Slice 425 of 677. Computed tomography.

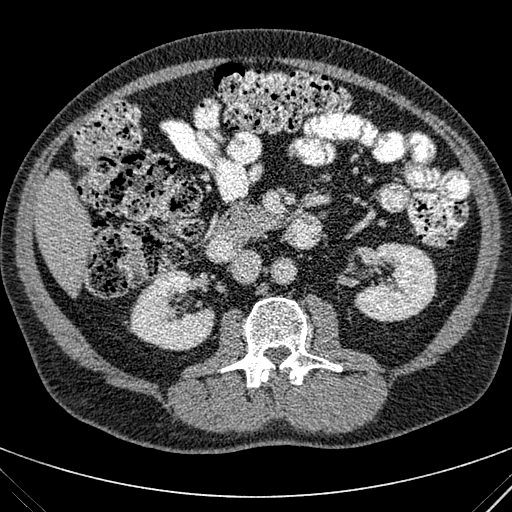

Liver: [35,171,90,296].
Kidney: [131,270,213,349], [355,243,436,321].